Slice 12/41 | Liver | 512x512 | CT slice
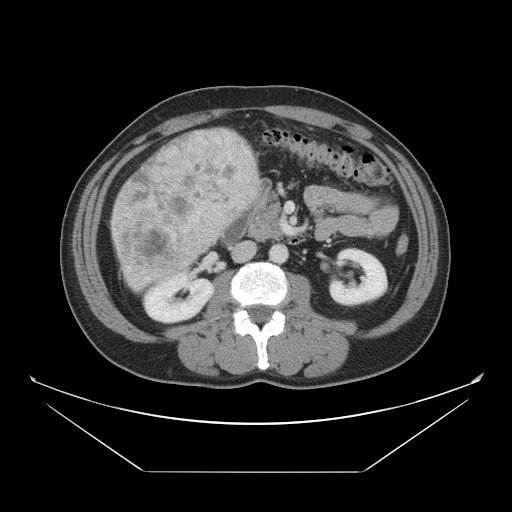

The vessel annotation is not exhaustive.
Hepatic vessel = [133, 279, 135, 281], [145, 277, 149, 281], [126, 266, 130, 272], [142, 270, 144, 273].
Liver tumor = [111, 129, 254, 270].